CT, 512x512 px
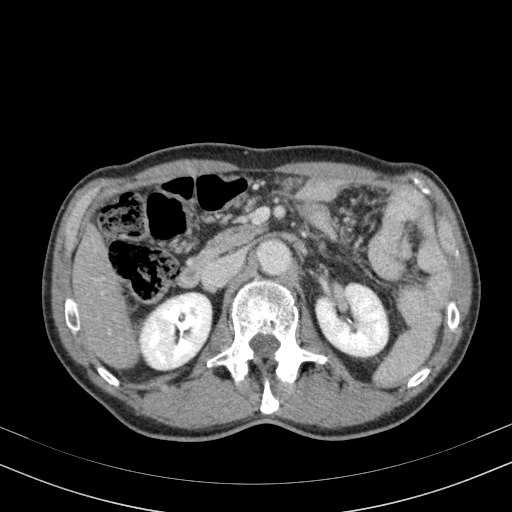

Kidney at 317:285:387:355, 141:293:210:368.
Liver at 72:223:135:369.